CT
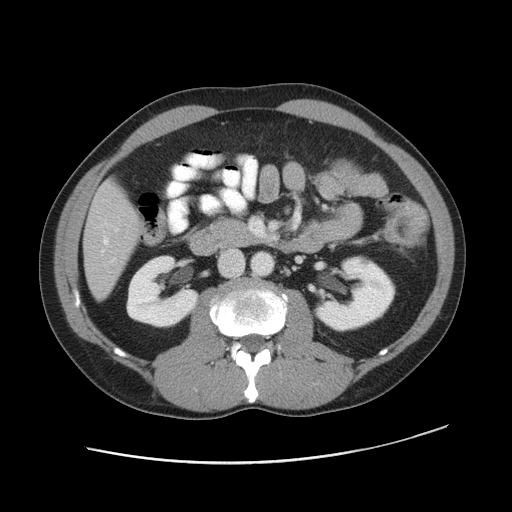 The colon tumor is located at left=385, top=200, right=428, bottom=246.